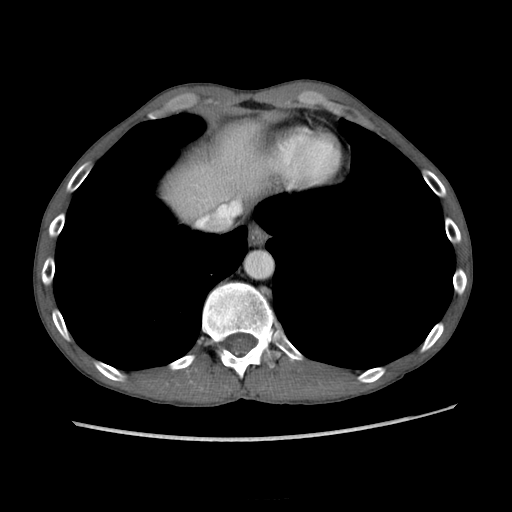

CT slice
{
  "liver": [
    "x1=166, y1=120, x2=269, y2=229"
  ]
}